FLAIR magnetic resonance.
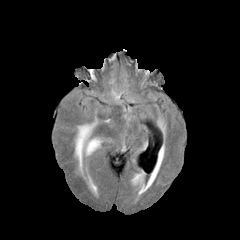
T1-weighted MRI.
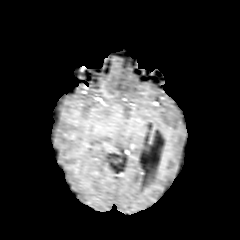
Post-contrast T1-weighted MR.
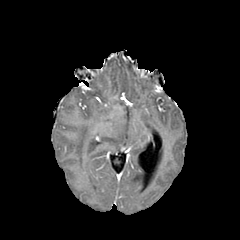
T2-weighted MRI.
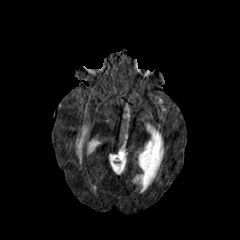
Head
Edema: region(86, 139, 100, 154); region(76, 125, 92, 167).